Head; Field of view 240x240 mm; 240x240; Slice index 73
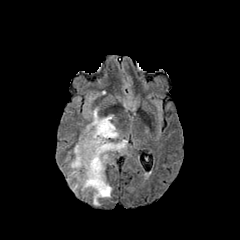
FLAIR magnetic resonance.
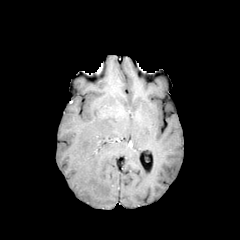
T1-weighted magnetic resonance.
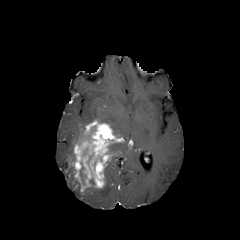
Post-contrast T1-weighted MR image.
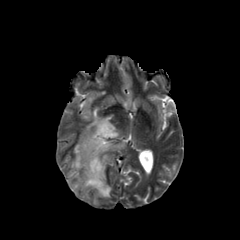
T2-weighted magnetic resonance.
<segmentation>
  <non-enhancing_tumor_core>{"x1": 79, "y1": 163, "x2": 86, "y2": 185}</non-enhancing_tumor_core>
  <edema>{"x1": 85, "y1": 107, "x2": 119, "y2": 134}, {"x1": 66, "y1": 158, "x2": 74, "y2": 183}, {"x1": 110, "y1": 139, "x2": 128, "y2": 154}, {"x1": 70, "y1": 181, "x2": 80, "y2": 195}, {"x1": 85, "y1": 169, "x2": 112, "y2": 205}</edema>
  <enhancing_tumor>{"x1": 72, "y1": 120, "x2": 124, "y2": 191}</enhancing_tumor>
</segmentation>